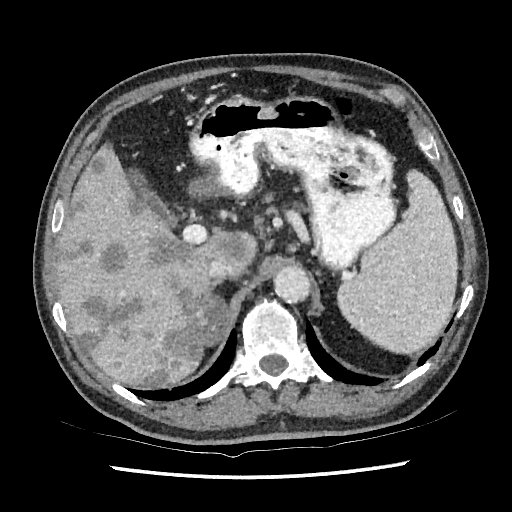

CT image
10 liver lesion regions are located at bbox(66, 240, 92, 260); bbox(141, 328, 152, 340); bbox(144, 273, 210, 383); bbox(148, 232, 196, 266); bbox(215, 234, 246, 263); bbox(101, 243, 128, 271); bbox(128, 198, 145, 216); bbox(91, 158, 105, 174); bbox(68, 196, 85, 219); bbox(80, 296, 143, 349). 3 liver regions are located at bbox(57, 143, 255, 383); bbox(165, 361, 197, 382); bbox(193, 307, 197, 333).